Image size 240x240
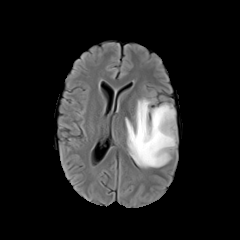
FLAIR MR image.
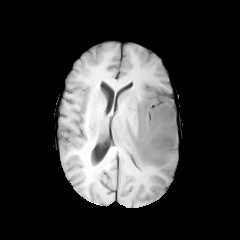
T1-weighted MR image.
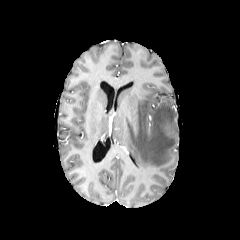
Same slice, post-contrast T1-weighted MRI.
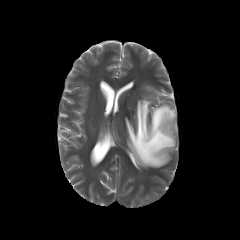
T2-weighted MR.
edema: [x1=125, y1=89, x2=178, y2=168]